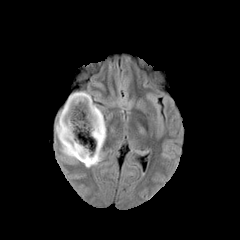
FLAIR MR.
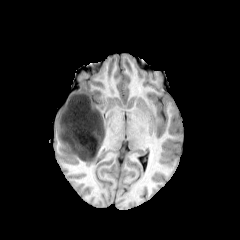
T1-weighted MR.
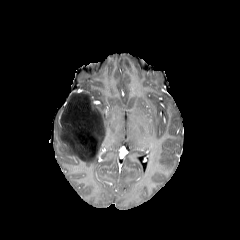
Post-contrast T1-weighted magnetic resonance.
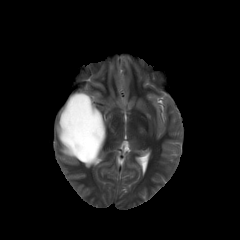
Same slice, T2-weighted MRI.
Brain.
• non-enhancing tumor core: region(59, 92, 104, 161)
• edema: region(80, 90, 98, 101); region(94, 103, 106, 141); region(55, 110, 99, 167)